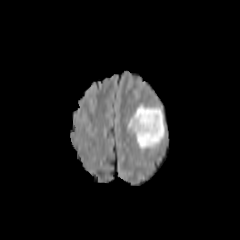
FLAIR MR.
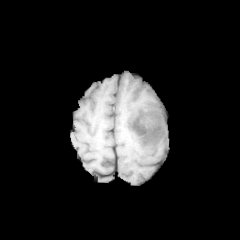
T1-weighted MR image.
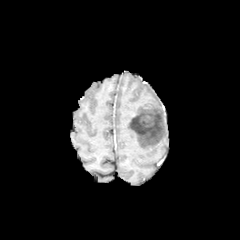
Post-contrast T1-weighted MRI of the same slice.
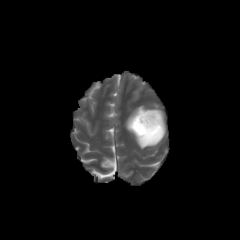
T2-weighted magnetic resonance of the same slice.
<segmentation>
  <edema>{"x1": 127, "y1": 105, "x2": 168, "y2": 148}</edema>
  <non-enhancing_tumor_core>{"x1": 130, "y1": 114, "x2": 158, "y2": 135}</non-enhancing_tumor_core>
</segmentation>